240x240. Slice index 100.
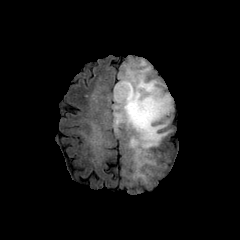
FLAIR MR image.
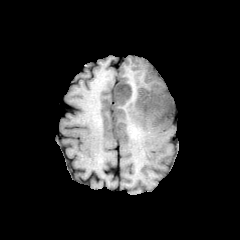
T1-weighted MRI.
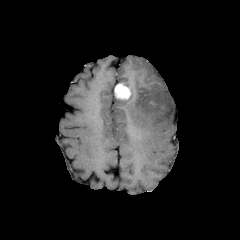
Post-contrast T1-weighted magnetic resonance.
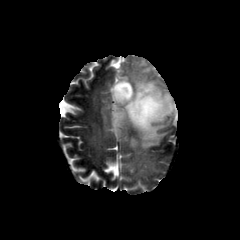
T2-weighted MR image.
Findings:
• enhancing tumor: 114 82 131 100
• non-enhancing tumor core: 117 76 171 119, 129 121 139 139, 113 89 127 131
• edema: 110 100 115 131, 156 78 173 111, 118 60 155 89, 116 93 171 181